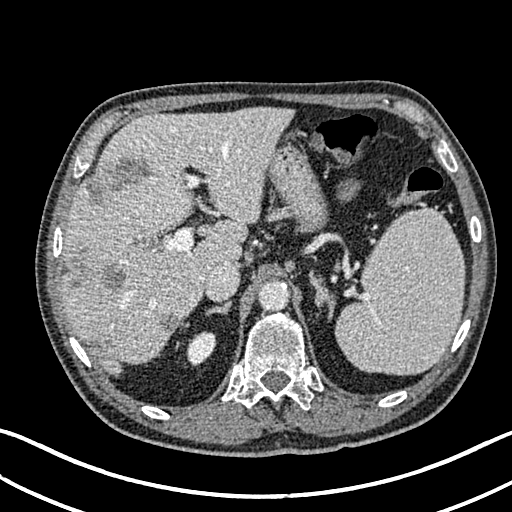
CT image. 512x512. 5 hepatic lesion regions appear at box(89, 339, 101, 350); box(160, 314, 176, 331); box(65, 247, 89, 285); box(87, 156, 151, 205); box(102, 265, 126, 289). The kidney is at box(188, 333, 214, 363). The liver appears at box(64, 107, 293, 373).